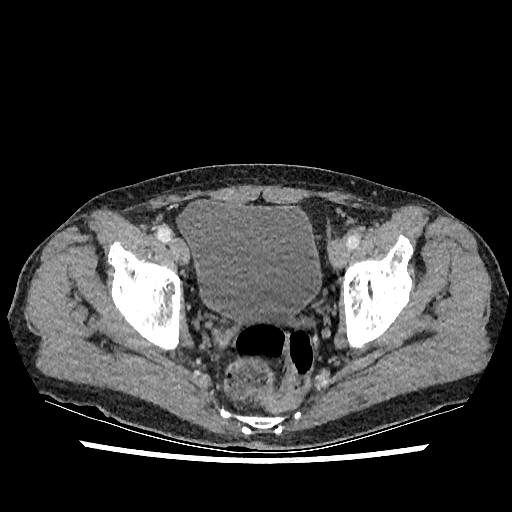
CT. Pelvis.

Urinary bladder at x1=177, y1=198, x2=322, y2=333.